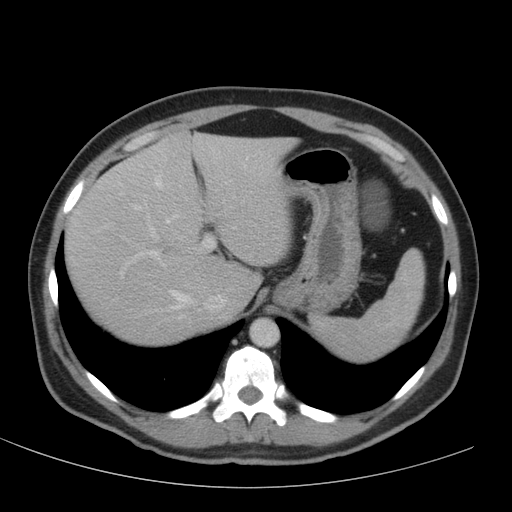 512x512; CT slice; Liver
liver: region(66, 130, 294, 341)